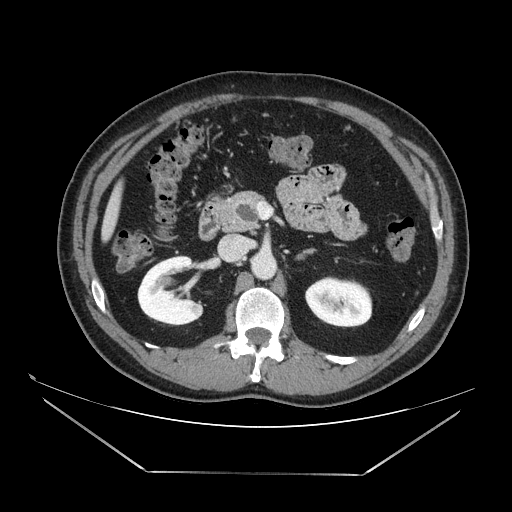 CT. 512x512.

pancreas: [x1=217, y1=191, x2=262, y2=232]